FLAIR MRI.
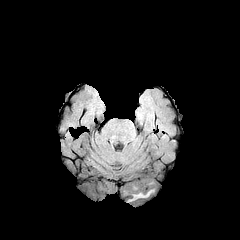
T1-weighted magnetic resonance.
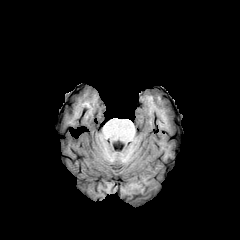
Post-contrast T1-weighted MR image.
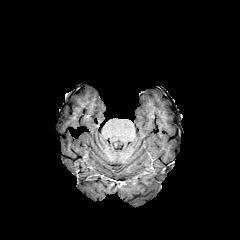
T2-weighted MRI.
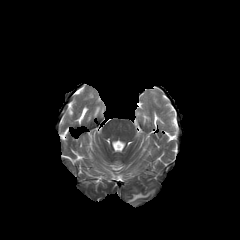
Annotated regions:
* edema: (127, 189, 155, 202)